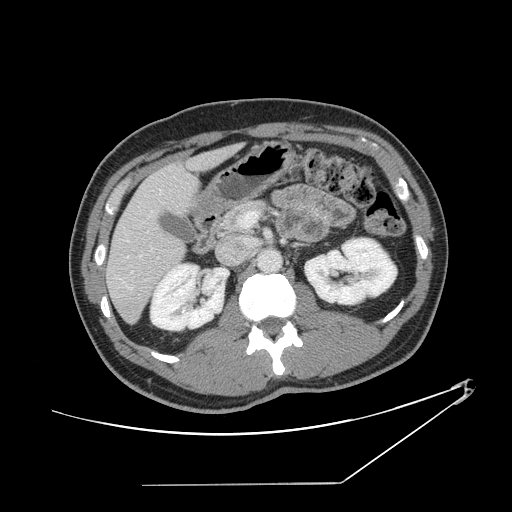 Computed tomography, 512x512 px, Abdomen

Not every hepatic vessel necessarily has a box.
hepatic vessel: {"x1": 160, "y1": 190, "x2": 160, "y2": 194}, {"x1": 140, "y1": 255, "x2": 141, "y2": 256}, {"x1": 150, "y1": 212, "x2": 152, "y2": 214}, {"x1": 150, "y1": 249, "x2": 152, "y2": 250}, {"x1": 127, "y1": 287, "x2": 132, "y2": 289}, {"x1": 127, "y1": 255, "x2": 128, "y2": 257}, {"x1": 124, "y1": 240, "x2": 128, "y2": 241}